Pelvis. CT scan slice. 512x512 px.

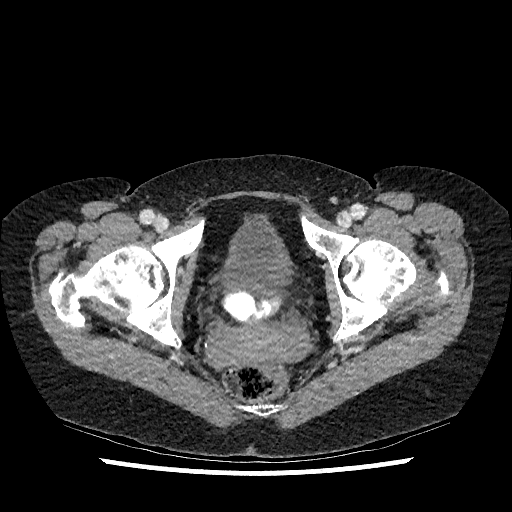
{"urinary_bladder": ["(213, 212, 296, 293)"]}